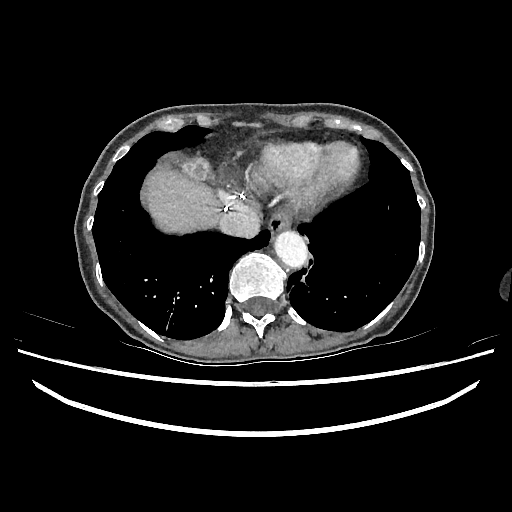 Liver; CT slice
liver: rect(146, 172, 221, 233)